Image size 512x512. Image width 422 mm. CT image. Liver.
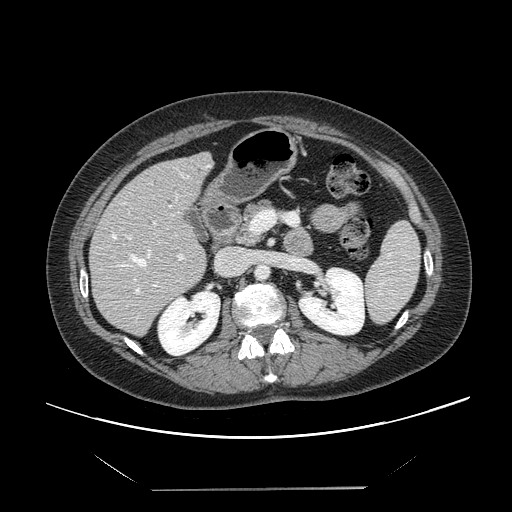

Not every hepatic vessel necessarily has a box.
13 hepatic vessel regions appear at 175:234:176:235, 133:278:141:295, 120:202:126:204, 152:282:158:287, 251:214:260:233, 216:249:244:274, 111:232:117:239, 153:221:156:224, 115:247:151:268, 124:234:132:239, 176:253:185:261, 175:194:178:200, 168:205:172:207.